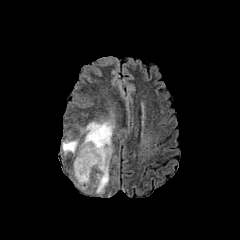
FLAIR MR image.
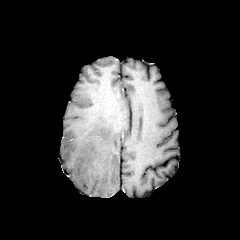
T1-weighted MR.
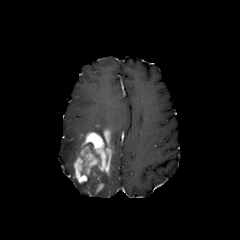
Post-contrast T1-weighted MR.
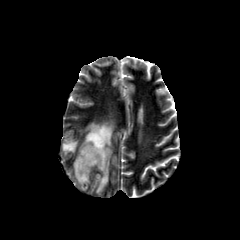
T2-weighted magnetic resonance of the same slice.
240x240.
3 edema regions are bounded by [93, 172, 109, 195], [62, 139, 81, 155], [81, 120, 114, 145]. The non-enhancing tumor core appears at [81, 142, 98, 157]. 2 enhancing tumor regions appear at [74, 129, 112, 182], [95, 184, 103, 193].